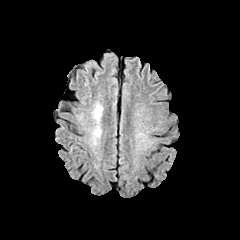
FLAIR magnetic resonance.
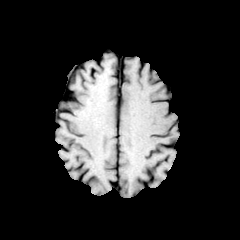
T1-weighted magnetic resonance.
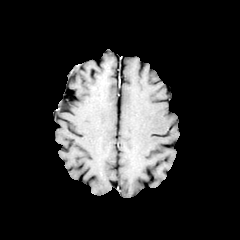
Post-contrast T1-weighted MRI.
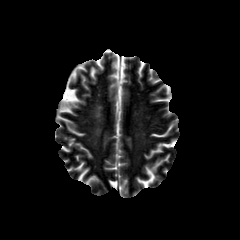
T2-weighted MRI.
Head | 240x240
edema:
  - x1=94, y1=127, x2=101, y2=136
  - x1=92, y1=103, x2=102, y2=121